Prostate, Slice 9/18
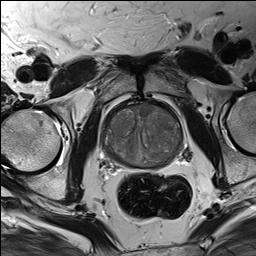
T2-weighted magnetic resonance.
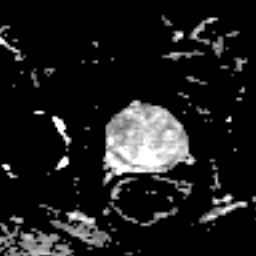
Same slice, ADC MRI.
The prostate is located at x1=105 y1=106 x2=179 y2=166.